Field of view 351x351 mm | Slice 574 of 588 | CT
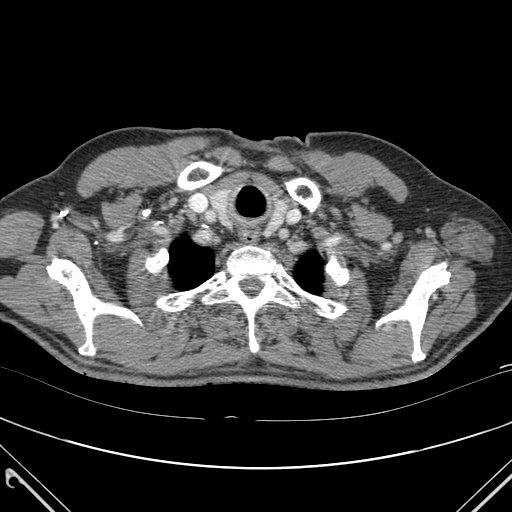

2 lung regions appear at bbox(294, 251, 322, 294); bbox(168, 236, 214, 290). 7 bone regions appear at bbox(326, 258, 348, 285); bbox(47, 258, 140, 355); bbox(157, 246, 346, 351); bbox(146, 248, 168, 272); bbox(376, 262, 450, 361); bbox(286, 178, 320, 211); bbox(178, 162, 221, 189).